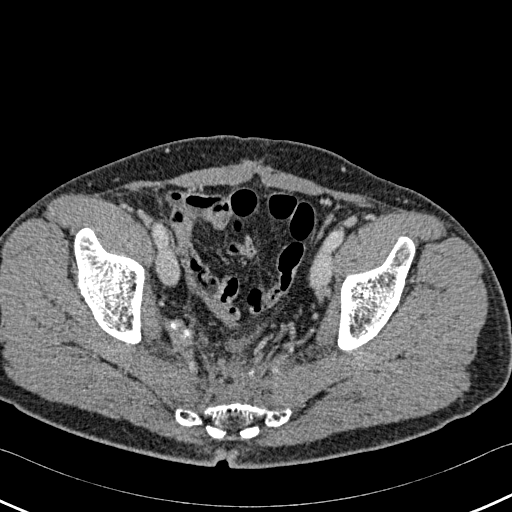
Computed tomography

- bone: <box>75,228,143,343</box>, <box>338,237,414,349</box>, <box>175,409,202,426</box>, <box>204,403,291,437</box>